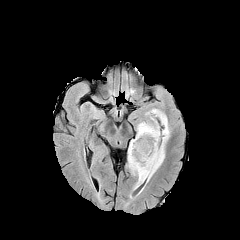
FLAIR MR image.
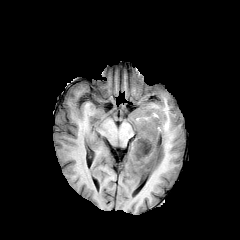
T1-weighted MR image.
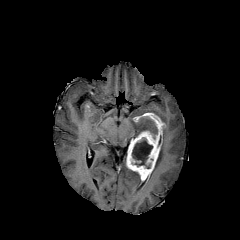
Post-contrast T1-weighted MR.
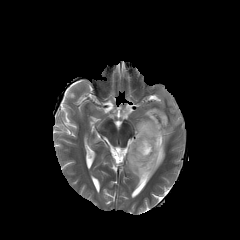
T2-weighted magnetic resonance.
Brain
2 non-enhancing tumor core regions are located at [138, 116, 158, 139], [131, 137, 153, 168]. The enhancing tumor lies within [126, 113, 164, 180]. 3 edema regions are bounded by [145, 108, 170, 179], [135, 119, 150, 136], [129, 169, 143, 188].